Image size 512x512; CT scan slice; Slice index 35; Abdomen

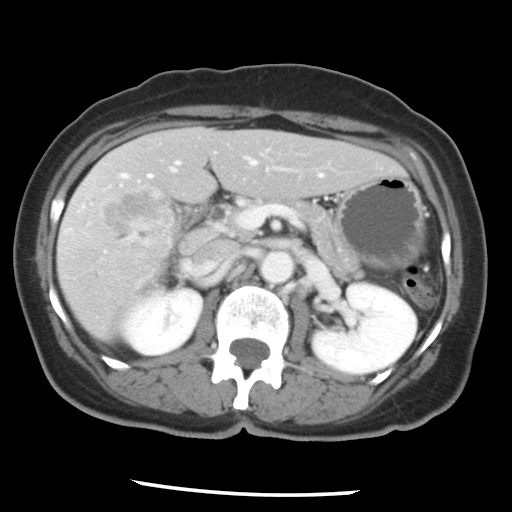 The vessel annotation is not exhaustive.
hepatic_vessel:
  - 217, 226, 222, 228
  - 177, 161, 178, 163
  - 120, 173, 125, 177
  - 148, 174, 150, 176
  - 247, 158, 253, 163
  - 237, 206, 268, 228
liver_tumor:
  - 101, 187, 167, 279